FLAIR MR image.
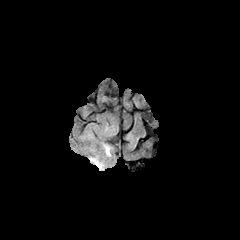
T1-weighted MRI.
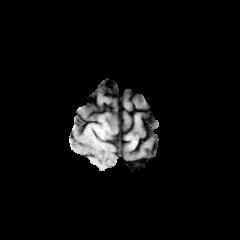
Post-contrast T1-weighted MRI.
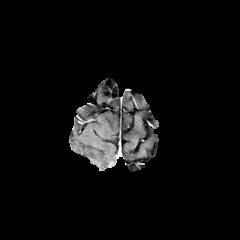
T2-weighted MR.
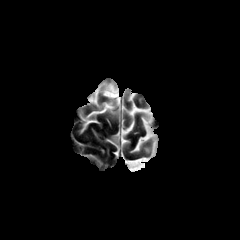
Brain
edema: l=89, t=155, r=106, b=170; l=101, t=142, r=113, b=158